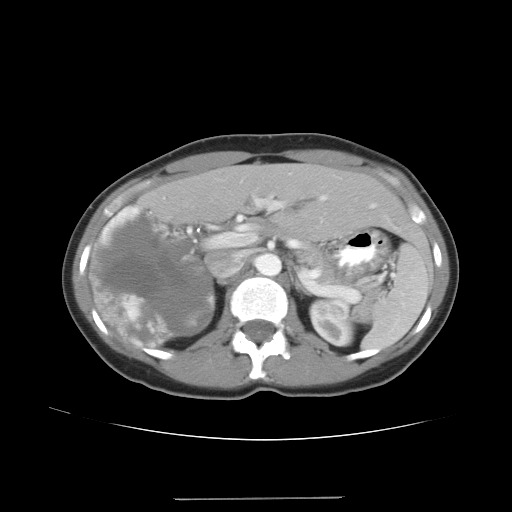

CT scan slice
{
  "pancreas": [
    "x1=267 y1=223 x2=383 y2=316"
  ]
}